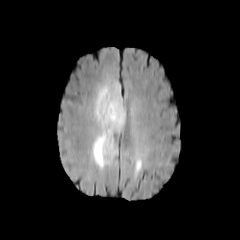
FLAIR MRI.
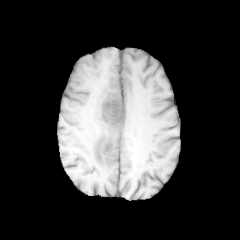
T1-weighted magnetic resonance.
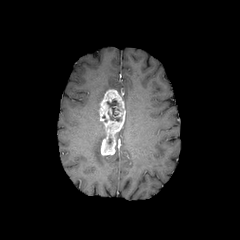
Same slice, post-contrast T1-weighted MR.
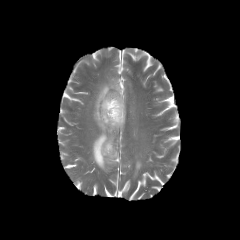
T2-weighted MR image of the same slice.
Image size 240x240 | Brain
Annotated regions:
* edema: <box>91,82,120,171</box>, <box>135,160,142,171</box>
* enhancing tumor: <box>99,89,125,155</box>
* non-enhancing tumor core: <box>106,98,122,121</box>